CT.
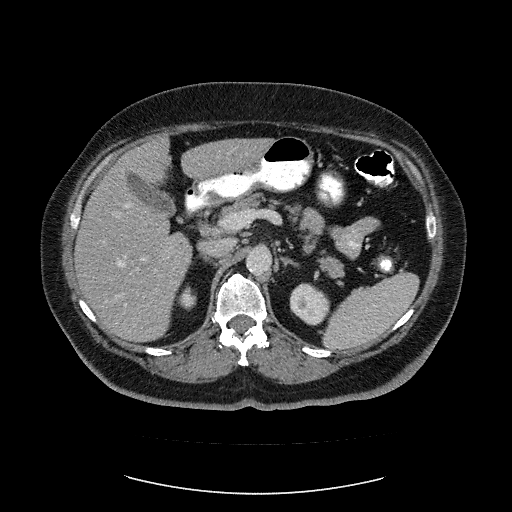 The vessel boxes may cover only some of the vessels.
12 hepatic vessel regions are located at left=126, top=203, right=130, bottom=206; left=118, top=256, right=126, bottom=266; left=114, top=212, right=120, bottom=217; left=261, top=159, right=264, bottom=165; left=244, top=172, right=253, bottom=174; left=141, top=257, right=146, bottom=260; left=208, top=179, right=214, bottom=180; left=116, top=293, right=123, bottom=297; left=223, top=174, right=232, bottom=176; left=111, top=301, right=114, bottom=302; left=136, top=268, right=138, bottom=270; left=228, top=152, right=230, bottom=153. The liver tumor is at left=172, top=238, right=190, bottom=262.